Slice 62/155
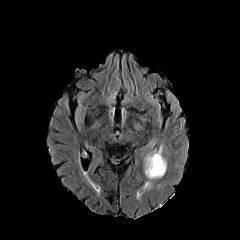
FLAIR MRI.
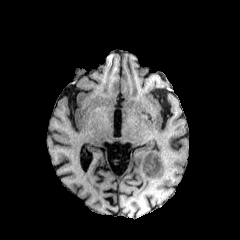
Same slice, T1-weighted MR.
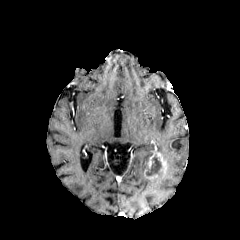
Same slice, post-contrast T1-weighted MR image.
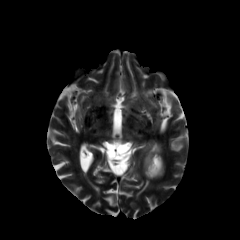
T2-weighted magnetic resonance.
edema:
  - [144,167,166,180]
  - [151,146,161,155]
enhancing_tumor:
  - [143,153,154,175]
non-enhancing_tumor_core:
  - [148,155,161,175]